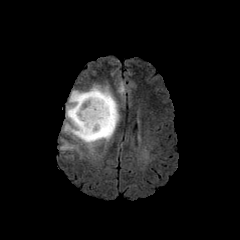
FLAIR MR.
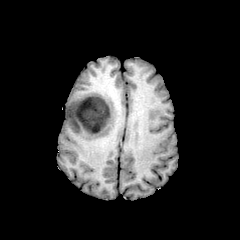
T1-weighted MR of the same slice.
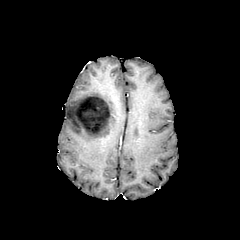
Same slice, post-contrast T1-weighted magnetic resonance.
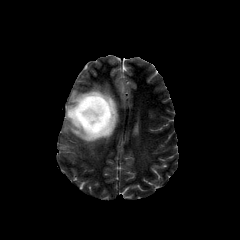
T2-weighted MR of the same slice.
{"edema": ["box(110, 117, 118, 128)", "box(63, 85, 113, 146)"], "non-enhancing_tumor_core": ["box(70, 91, 118, 139)"]}